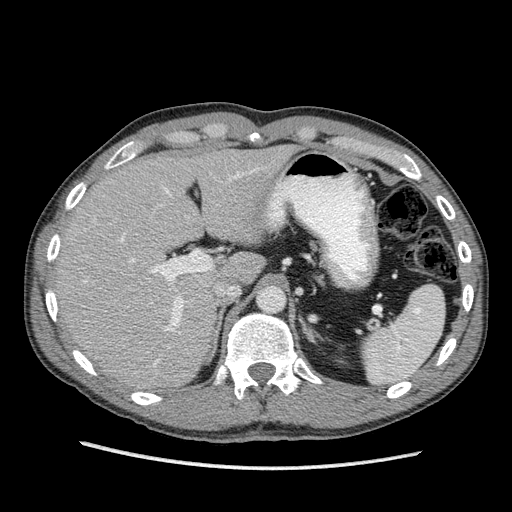 512x512 px | CT scan slice
liver: box(51, 144, 301, 393)